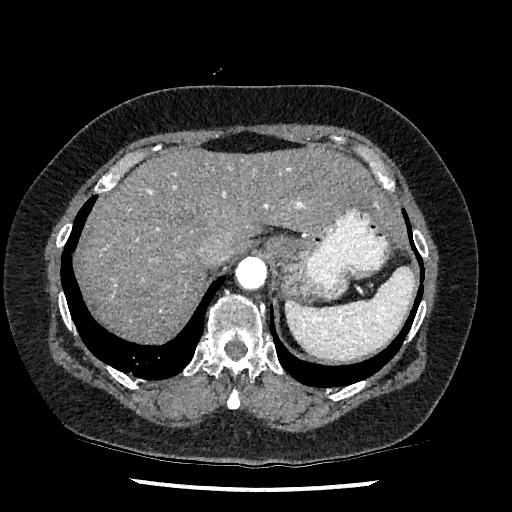
CT. Image size 512x512.

Liver: x1=80, y1=148, x2=403, y2=341.